Slice 81/155; Field of view 240x240 mm
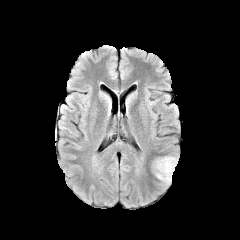
FLAIR MRI.
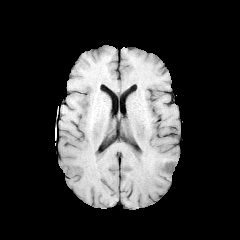
Same slice, T1-weighted MR.
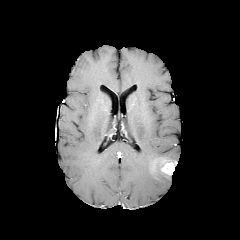
Post-contrast T1-weighted MRI.
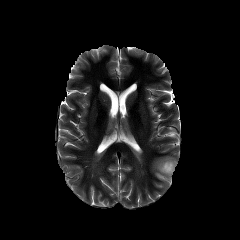
Same slice, T2-weighted MRI.
Edema at rect(153, 156, 177, 185).
Enhancing tumor at rect(161, 161, 177, 175).